Abdomen, Computed tomography

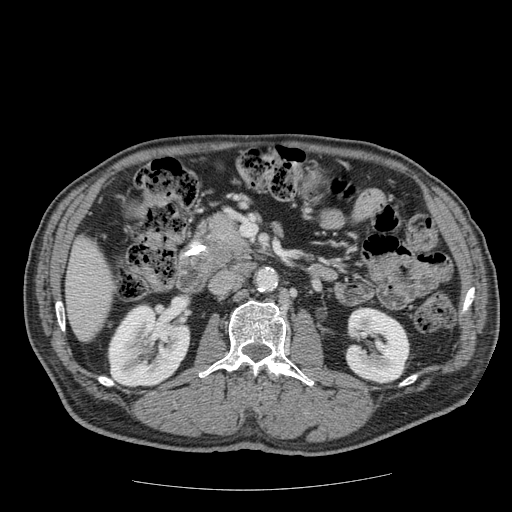
Pancreas — <box>228,213,243,234</box>, <box>181,214,247,272</box>.
Pancreatic tumor — <box>193,212,254,264</box>.